Head
FLAIR MR image.
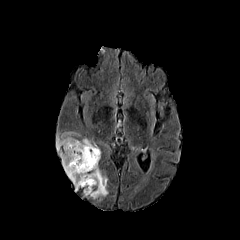
T1-weighted MR.
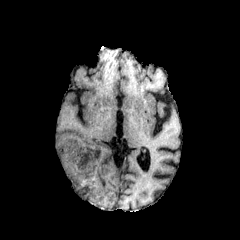
Post-contrast T1-weighted MRI.
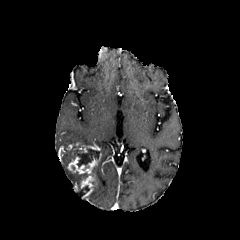
T2-weighted MRI.
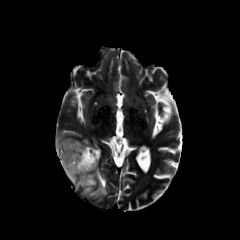
2 edema regions are bounded by <box>89,166,108,199</box>, <box>57,132,91,189</box>. 2 enhancing tumor regions appear at <box>79,144,98,152</box>, <box>68,157,98,196</box>. The non-enhancing tumor core lies within <box>73,148,99,167</box>.